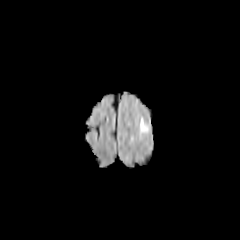
FLAIR MR image.
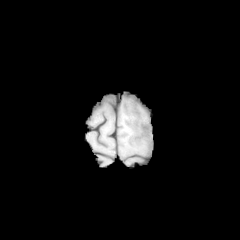
T1-weighted magnetic resonance of the same slice.
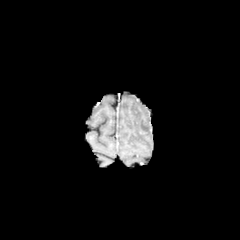
Post-contrast T1-weighted MR image.
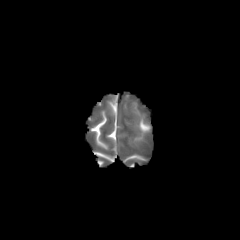
T2-weighted magnetic resonance.
Brain, 240x240
<segmentation>
  <edema><bbox>140, 121, 150, 130</bbox></edema>
</segmentation>